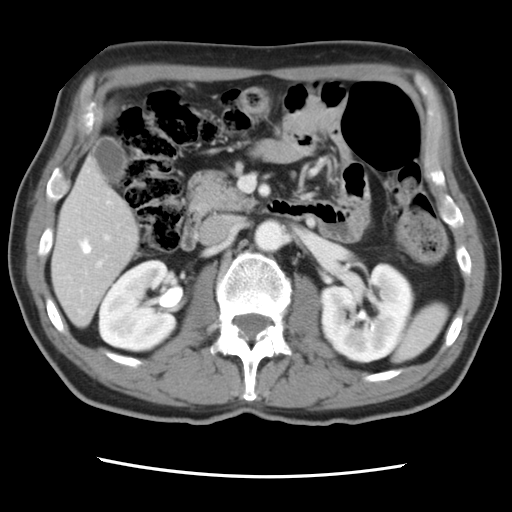 512x512 px, Liver, Computed tomography
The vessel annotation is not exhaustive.
hepatic_vessel:
  - (108,201,110,203)
  - (98,261,101,265)
  - (81,240,90,252)
  - (105,236,109,239)